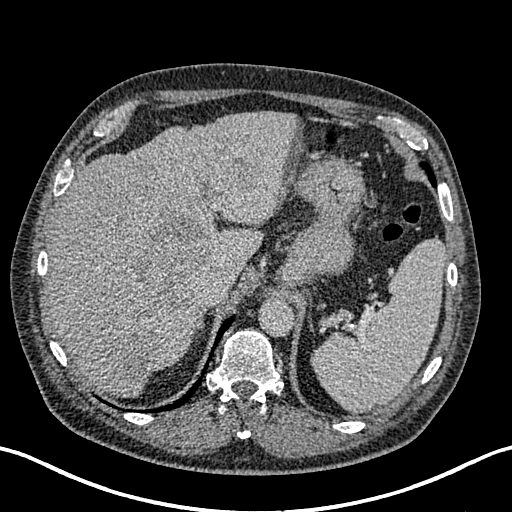

CT slice
{
  "liver": [
    "48 111 301 397"
  ],
  "liver_lesion": [
    "131 215 209 310",
    "196 183 216 202",
    "119 334 162 381",
    "224 150 263 188"
  ]
}